FLAIR MRI.
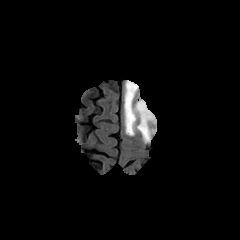
T1-weighted MR image.
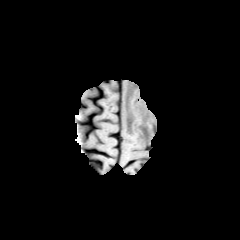
Post-contrast T1-weighted magnetic resonance.
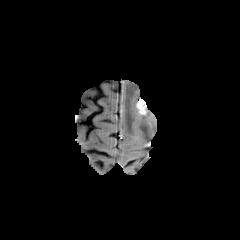
T2-weighted MR.
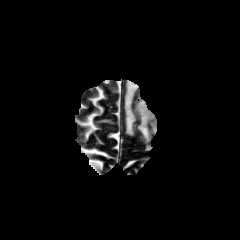
Image size 240x240 | Head
Findings:
- enhancing tumor: left=136, top=98, right=147, bottom=115
- edema: left=123, top=80, right=156, bottom=143